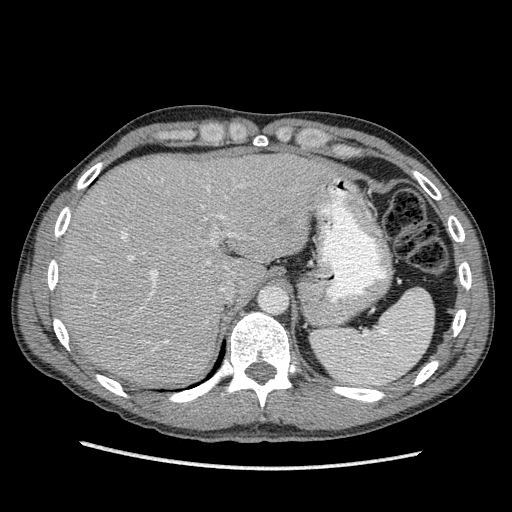 CT slice
Liver at 56, 147, 330, 388.
Focal liver lesion at 276, 217, 288, 225.